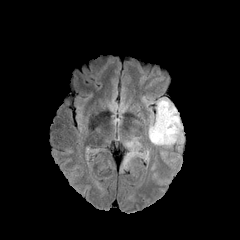
FLAIR MR.
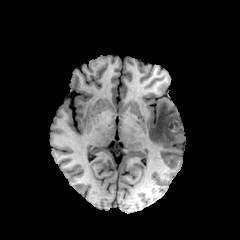
T1-weighted MR.
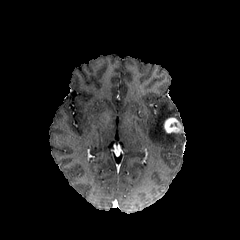
Post-contrast T1-weighted magnetic resonance of the same slice.
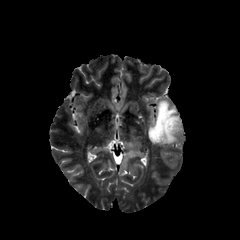
T2-weighted magnetic resonance.
Brain
enhancing tumor: bbox=[163, 117, 182, 133] | edema: bbox=[148, 99, 179, 144]; bbox=[123, 137, 141, 155]